Slice 71 of 155; Brain; Field of view 240x240 mm; 240x240 px
FLAIR MR image.
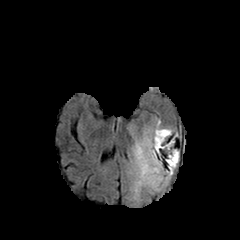
T1-weighted magnetic resonance.
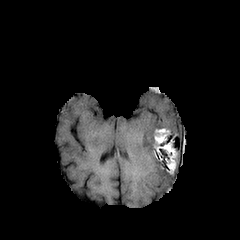
Post-contrast T1-weighted magnetic resonance.
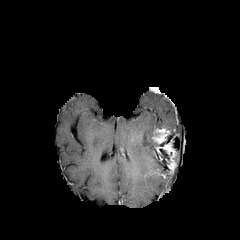
T2-weighted MRI.
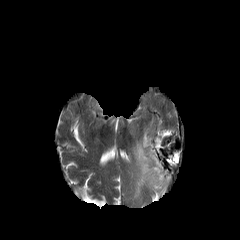
Edema at <box>128,119,179,201</box>.
Enhancing tumor at <box>154,128,170,143</box>, <box>155,140,177,173</box>.